Slice 494/816 | CT scan slice | 512x512 px
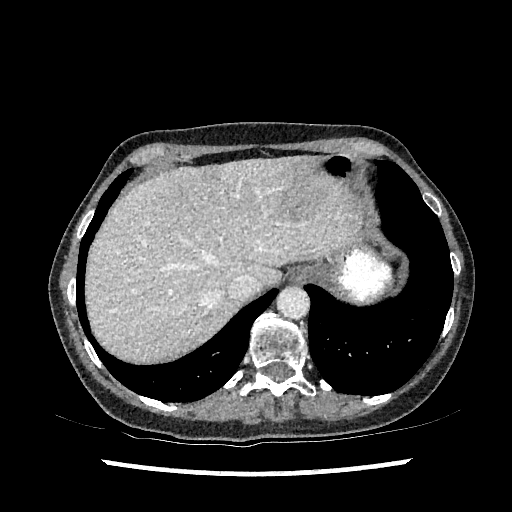 Focal liver lesion at box=[278, 157, 326, 222]; box=[201, 165, 219, 181].
Liver at box=[86, 157, 362, 361].